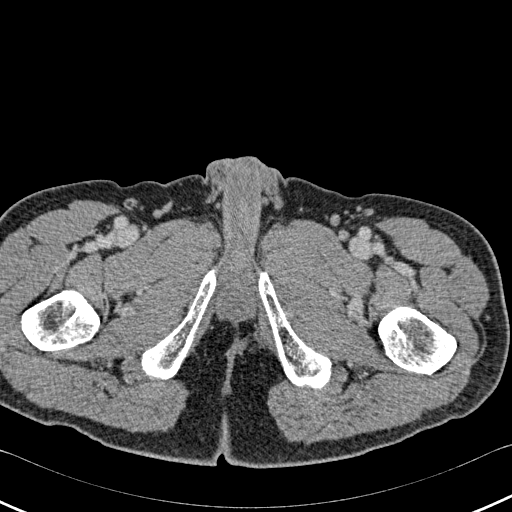 CT
4 bone regions are located at left=258, top=272, right=330, bottom=388; left=21, top=290, right=99, bottom=350; left=378, top=307, right=456, bottom=374; left=142, top=269, right=215, bottom=378.